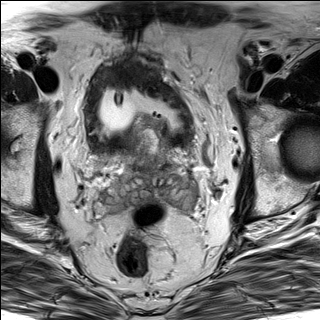
T2-weighted magnetic resonance.
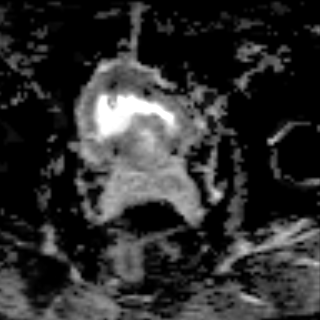
ADC MR.
Pelvis
prostate_transition_zone:
  - (133,117,164,154)